CT

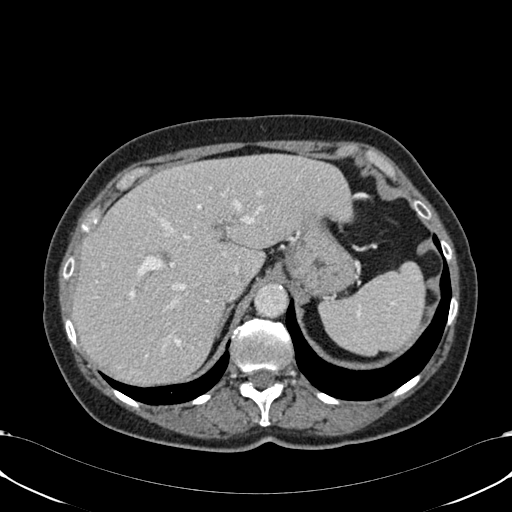
Liver: (left=72, top=156, right=352, bottom=383).